Image width 430 mm, Abdomen, CT image

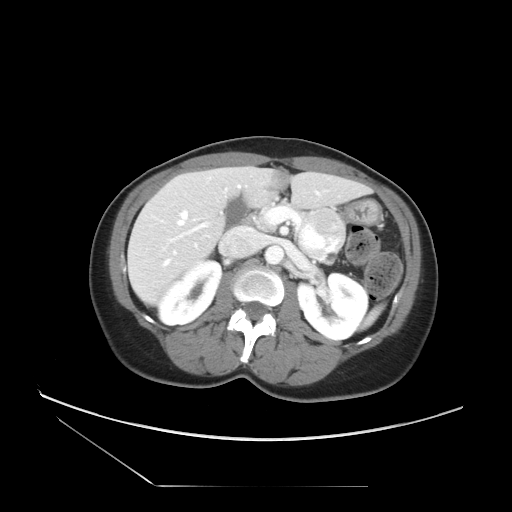 pancreas: l=324, t=252, r=338, b=262; l=257, t=205, r=271, b=229 | pancreatic tumor: l=296, t=207, r=346, b=261